240x240 | Slice 100 of 155 | Brain
FLAIR MRI.
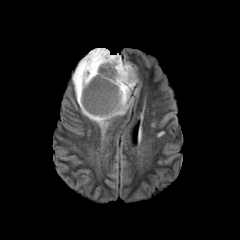
T1-weighted MR.
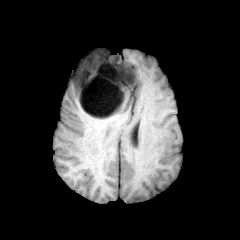
Post-contrast T1-weighted MR.
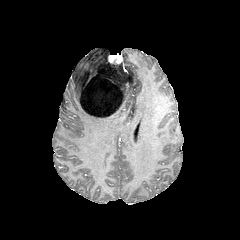
T2-weighted MRI.
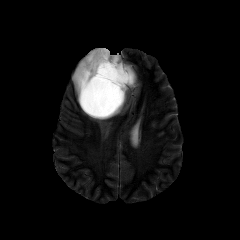
enhancing_tumor:
  - {"x1": 108, "y1": 55, "x2": 122, "y2": 64}
edema:
  - {"x1": 72, "y1": 48, "x2": 138, "y2": 133}
non-enhancing_tumor_core:
  - {"x1": 80, "y1": 51, "x2": 134, "y2": 117}